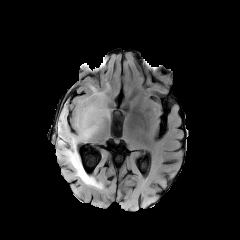
FLAIR MR.
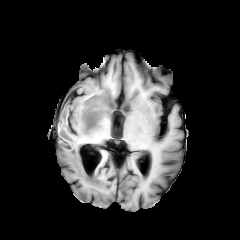
T1-weighted MR.
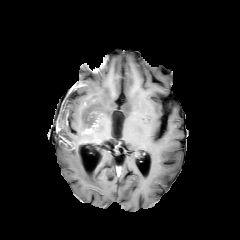
Post-contrast T1-weighted MR image.
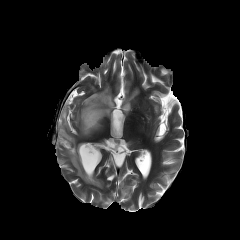
T2-weighted MR image of the same slice.
Head
Edema — x1=56, y1=98, x2=108, y2=189.
Non-enhancing tumor core — x1=88, y1=119, x2=97, y2=133.